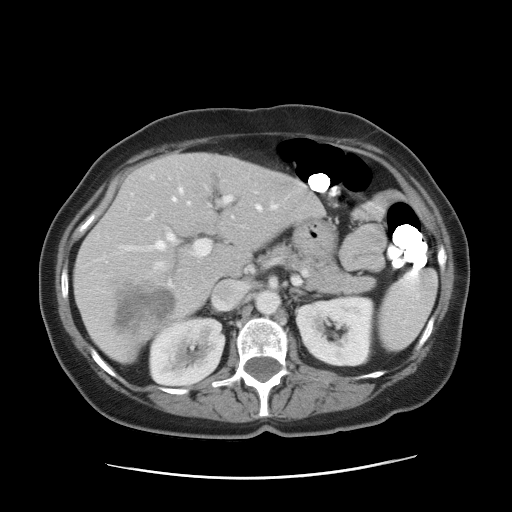 Computed tomography | Abdomen | 512x512 px

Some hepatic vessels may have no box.
Hepatic vessel — (257,205,260,210), (148,214,153,219), (152,176,153,178), (223,196,232,202), (173,198,176,200), (123,246,154,251), (167,232,175,242), (179,188,182,192), (191,240,211,257), (188,203,190,204), (169,282,172,285), (156,241,165,249), (155,262,162,268), (271,205,276,208).
Liver tumor — (109,273,178,336).